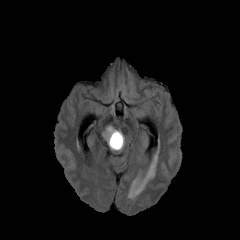
FLAIR MR.
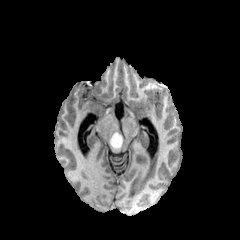
T1-weighted MR image.
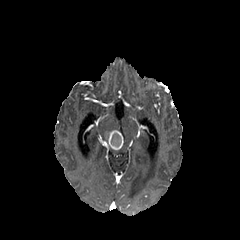
Same slice, post-contrast T1-weighted MR.
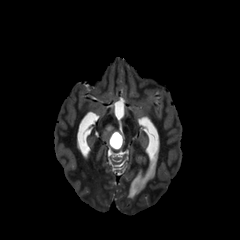
T2-weighted MRI.
Brain
Segmented structures:
* enhancing tumor: box=[108, 130, 124, 150]
* edema: box=[104, 125, 117, 132]
* non-enhancing tumor core: box=[110, 132, 121, 147]